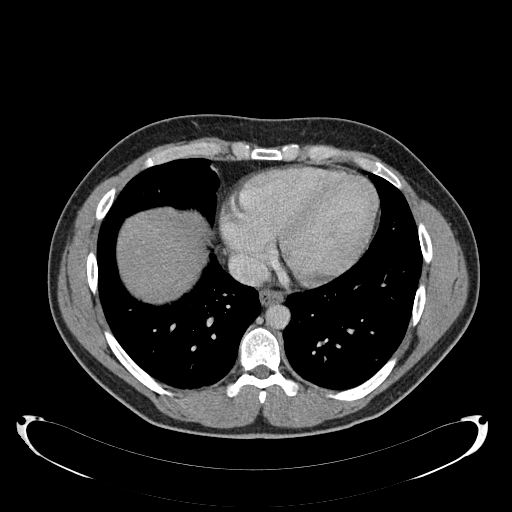 Computed tomography
Liver = (118,211,205,299).